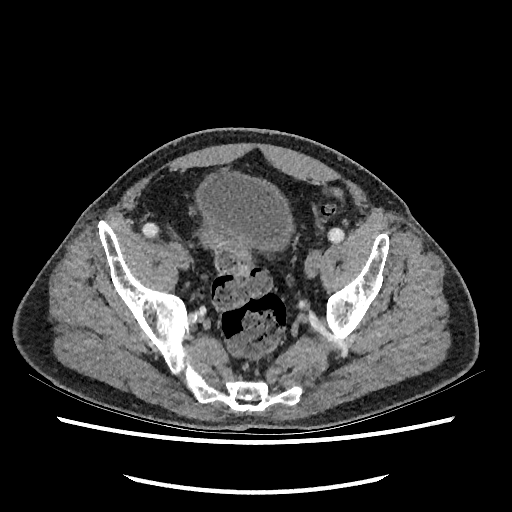
Computed tomography
Annotated regions:
- urinary bladder: box(196, 171, 293, 252)